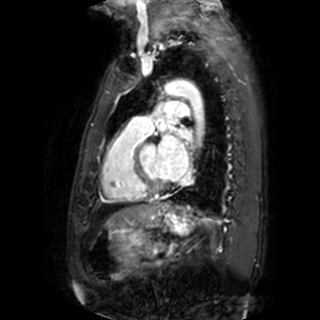 Cardiac. MRI slice.
3 left atrium regions appear at 178 130 192 139, 157 134 188 180, 166 115 175 123.